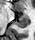 35x40 px. MRI slice.
{"posterior_hippocampus": ["(x1=15, y1=20, x2=28, y2=27)"], "anterior_hippocampus": ["(x1=20, y1=15, x2=28, y2=19)"]}